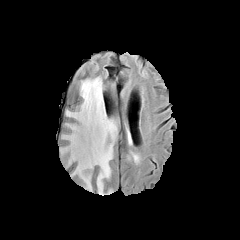
FLAIR MRI.
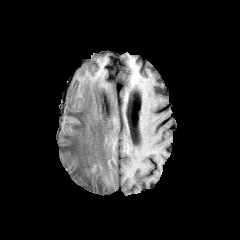
T1-weighted MR image of the same slice.
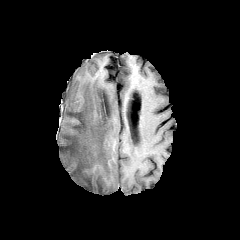
Same slice, post-contrast T1-weighted MR.
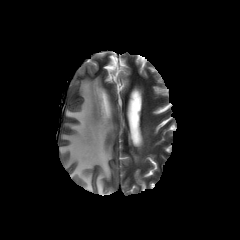
Same slice, T2-weighted MR image.
Brain.
Edema: region(63, 77, 117, 194).